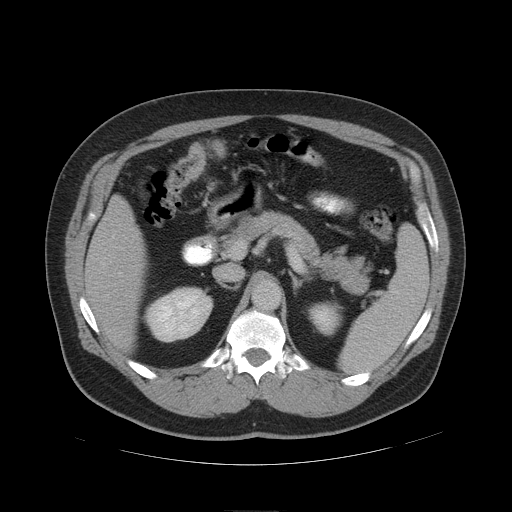

CT slice | Image size 512x512
{"colon_tumor": ["box=[179, 142, 205, 179]"]}